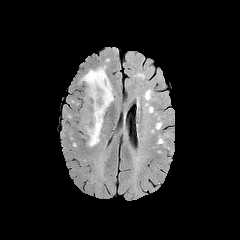
FLAIR MRI.
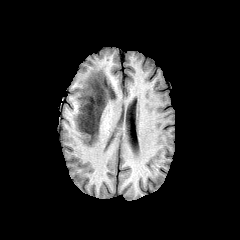
Same slice, T1-weighted magnetic resonance.
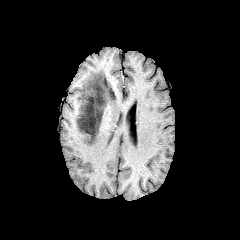
Same slice, post-contrast T1-weighted MR.
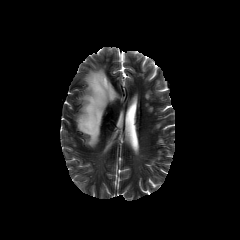
T2-weighted MRI of the same slice.
Image size 240x240
Non-enhancing tumor core: <box>78,74,113,140</box>.
Edema: <box>83,69,105,96</box>, <box>87,93,113,146</box>.